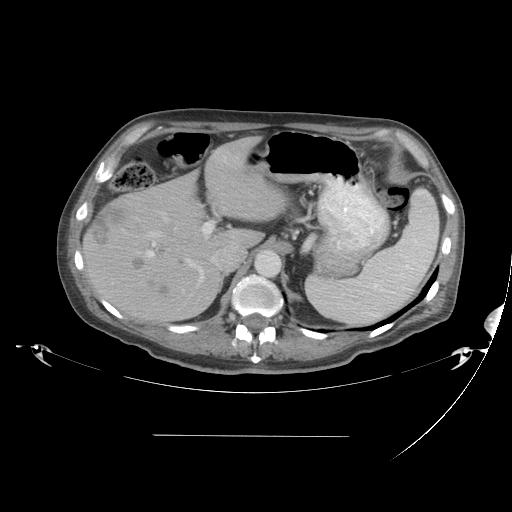
512x512 px, CT image, Abdomen
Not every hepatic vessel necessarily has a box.
hepatic_vessel:
  - box(212, 257, 215, 260)
  - box(143, 232, 162, 246)
  - box(136, 251, 141, 253)
  - box(174, 228, 176, 230)
  - box(201, 222, 213, 237)
  - box(144, 250, 154, 258)
  - box(182, 289, 183, 292)
  - box(135, 236, 139, 237)
  - box(159, 212, 168, 221)
  - box(230, 235, 235, 237)
  - box(186, 259, 203, 284)
liver_tumor:
  - box(133, 260, 140, 267)
  - box(93, 205, 127, 240)
  - box(146, 280, 154, 288)
  - box(160, 286, 169, 296)